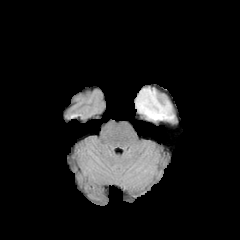
FLAIR MR image.
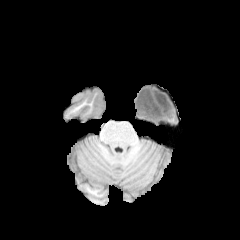
T1-weighted MRI.
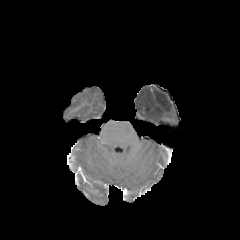
Post-contrast T1-weighted MR image of the same slice.
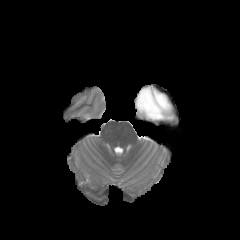
T2-weighted MR image of the same slice.
{
  "edema": [
    "x1=138, y1=109, x2=174, y2=122"
  ],
  "non-enhancing_tumor_core": [
    "x1=136, y1=87, x2=171, y2=119"
  ]
}